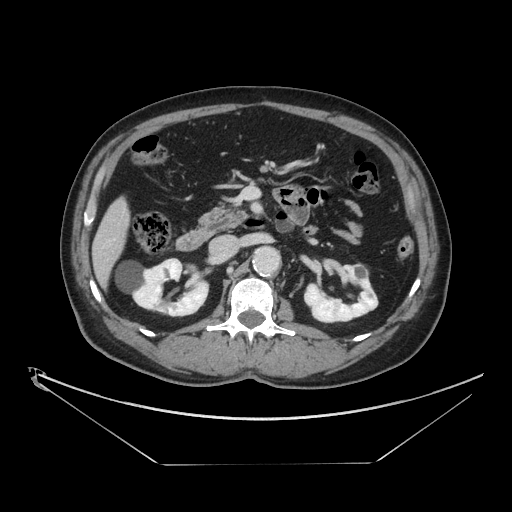
Liver | CT image
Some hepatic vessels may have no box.
Findings:
• hepatic vessel: (113, 239, 114, 240)